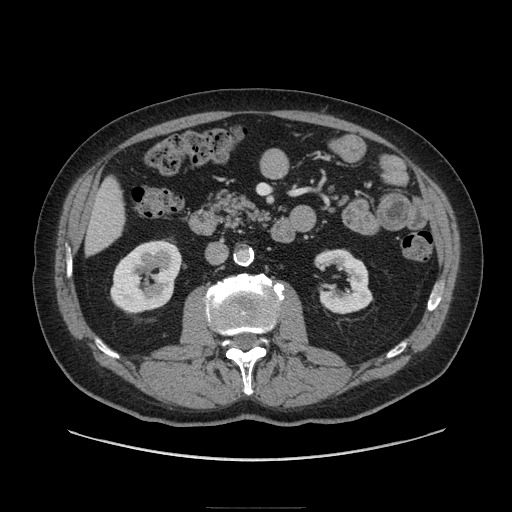 Computed tomography. Abdomen.
{
  "pancreas": [
    "213 189 269 230"
  ]
}